Slice 60/155 | Image width 240 mm | 240x240
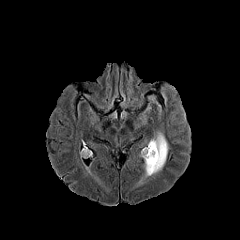
FLAIR MR.
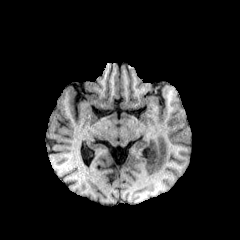
T1-weighted magnetic resonance.
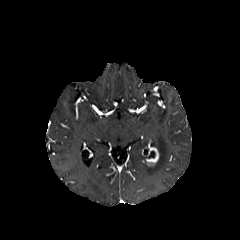
Post-contrast T1-weighted magnetic resonance.
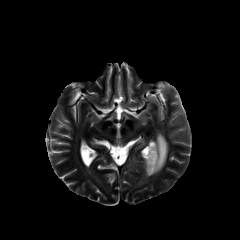
T2-weighted MR.
{"enhancing_tumor": ["[147,147,158,163]"], "non-enhancing_tumor_core": ["[146,150,155,160]"], "edema": ["[145,133,167,176]"]}